CT slice; Slice index 498; Liver

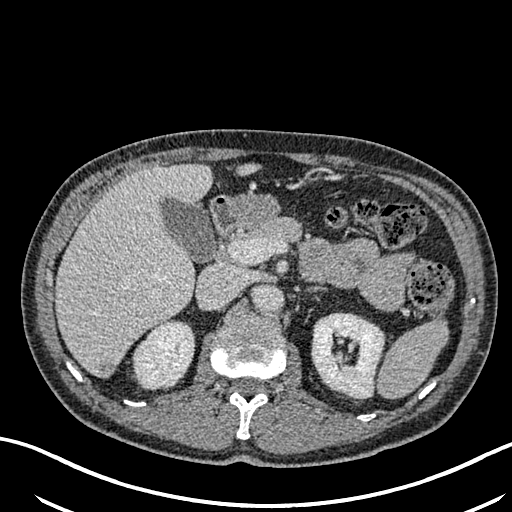 Hepatic lesion: bbox=[99, 363, 115, 375].
Kidney: bbox=[312, 314, 383, 394]; bbox=[134, 323, 193, 385].
Liver: bbox=[238, 167, 254, 173]; bbox=[56, 165, 211, 376].